512x512. Slice 566/630. CT. 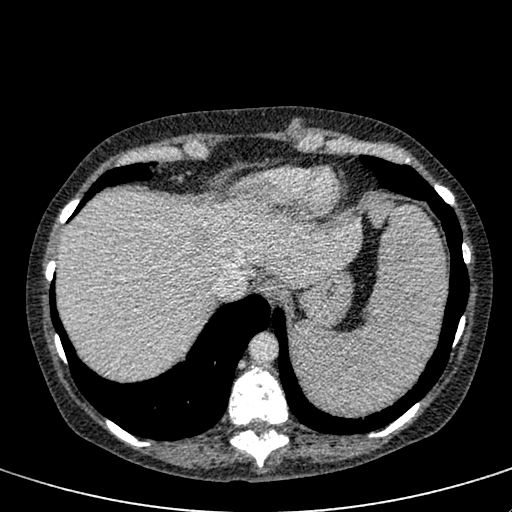 hepatic lesion: 188 227 216 249 | liver: 58 193 361 380